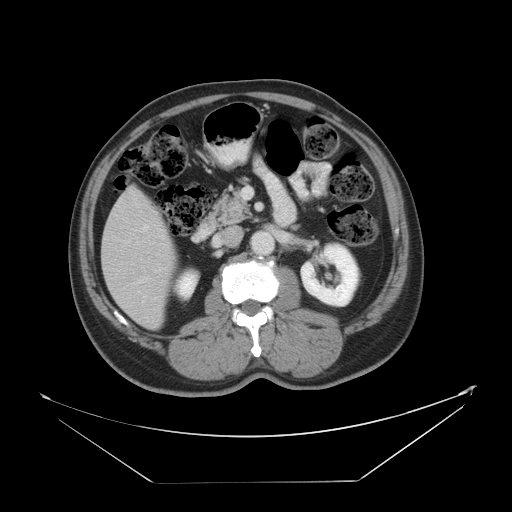

Abdomen; CT slice

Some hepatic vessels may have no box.
Annotated regions:
• hepatic vessel: 154:229:163:237, 137:241:139:244, 154:308:156:310, 144:295:146:297, 159:243:161:245, 137:277:146:283, 138:291:139:292